FLAIR MRI.
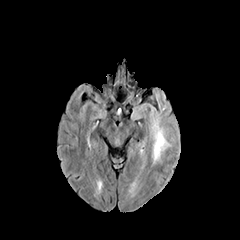
T1-weighted MR image.
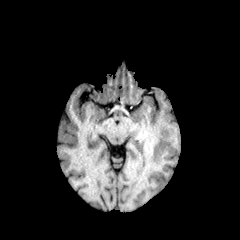
Post-contrast T1-weighted magnetic resonance.
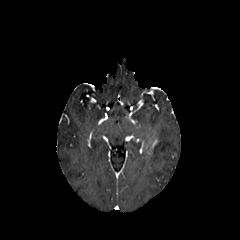
T2-weighted MR image.
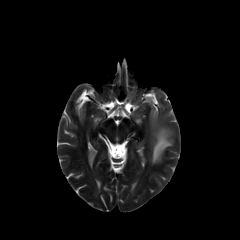
The edema is at <bbox>151, 127, 172, 163</bbox>. The enhancing tumor is located at <bbox>147, 135, 157, 153</bbox>.